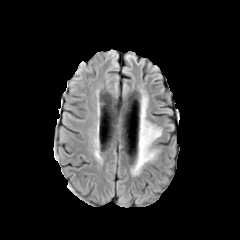
FLAIR MR.
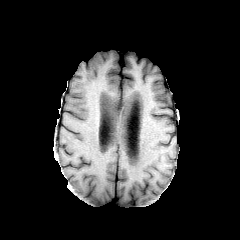
Same slice, T1-weighted MRI.
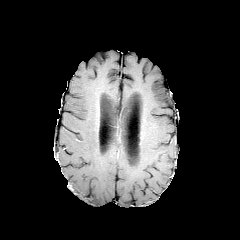
Same slice, post-contrast T1-weighted MR image.
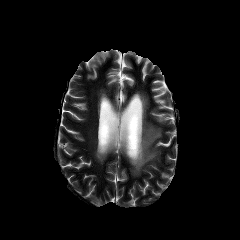
Same slice, T2-weighted MRI.
Head
Annotated regions:
* edema: (133, 96, 161, 174)